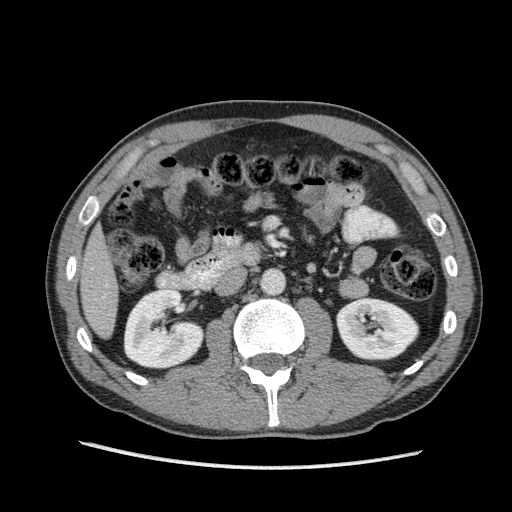 Computed tomography
The liver appears at x1=76 y1=224 x2=118 y2=338. 2 kidney regions are located at x1=337 y1=299 x2=416 y2=358, x1=125 y1=290 x2=202 y2=367.